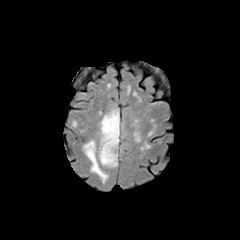
FLAIR MR image.
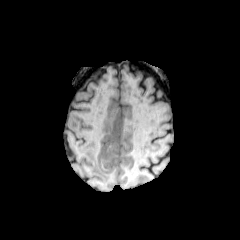
T1-weighted magnetic resonance.
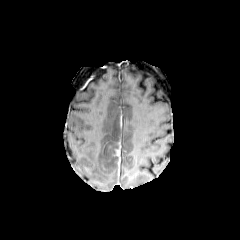
Same slice, post-contrast T1-weighted magnetic resonance.
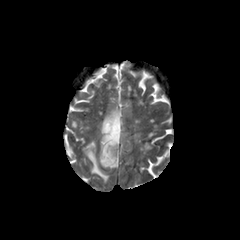
Same slice, T2-weighted magnetic resonance.
240x240 | Head
enhancing_tumor:
  - box=[116, 143, 121, 168]
non-enhancing_tumor_core:
  - box=[109, 142, 118, 166]
edema:
  - box=[82, 107, 120, 182]